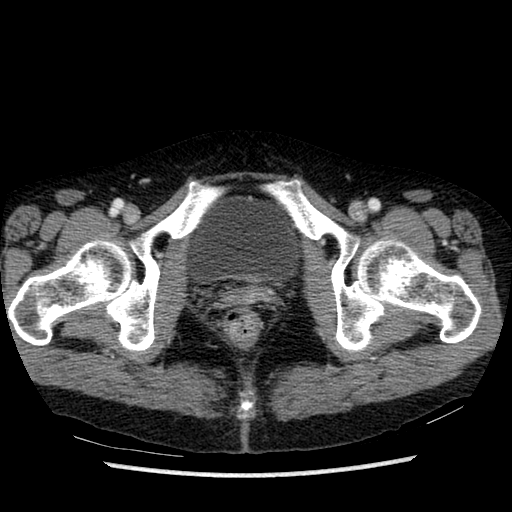
512x512 px. CT slice. Pelvis. Segmented structures:
- urinary bladder: <box>185,195,306,286</box>